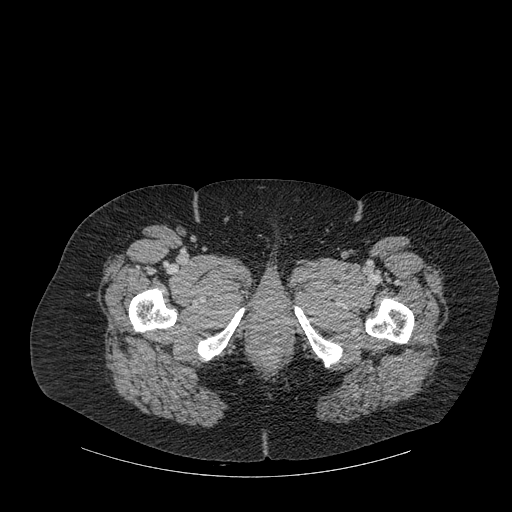 512x512 px; CT image
bone: {"x1": 198, "y1": 308, "x2": 244, "y2": 360}, {"x1": 129, "y1": 289, "x2": 176, "y2": 331}, {"x1": 366, "y1": 298, "x2": 413, "y2": 343}, {"x1": 295, "y1": 306, "x2": 342, "y2": 366}